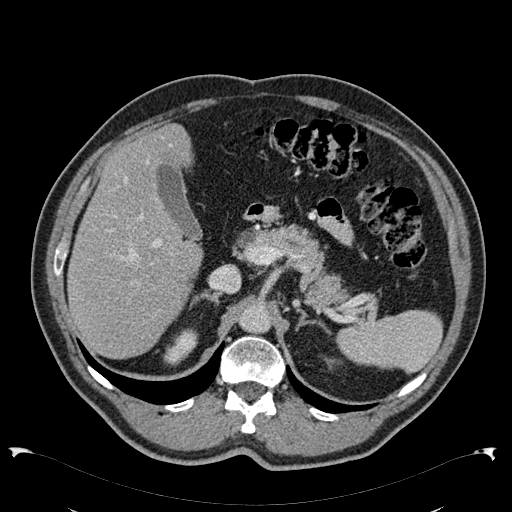
512x512 px. CT image. Liver.
Segmented structures:
• liver: bbox(67, 124, 202, 358)
• kidney: bbox(164, 329, 197, 364)